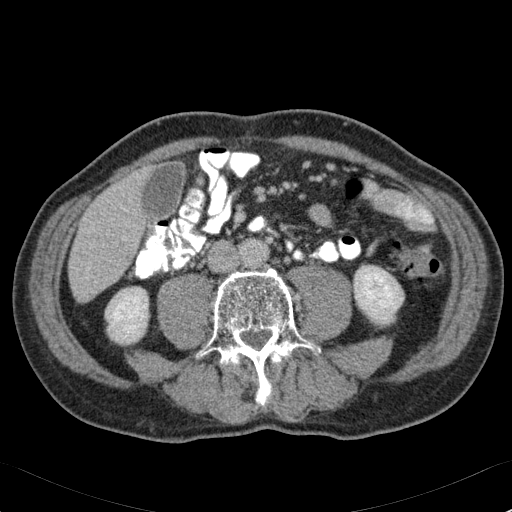 512x512 | CT
Kidney: l=354, t=265, r=403, b=324; l=105, t=287, r=148, b=343.
Liver: l=69, t=167, r=146, b=301.